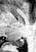
MR image. Medial temporal lobe. 36x52 px.

{
  "posterior_hippocampus": [
    "[13, 39, 25, 46]"
  ]
}